Slice 90/161, CT slice
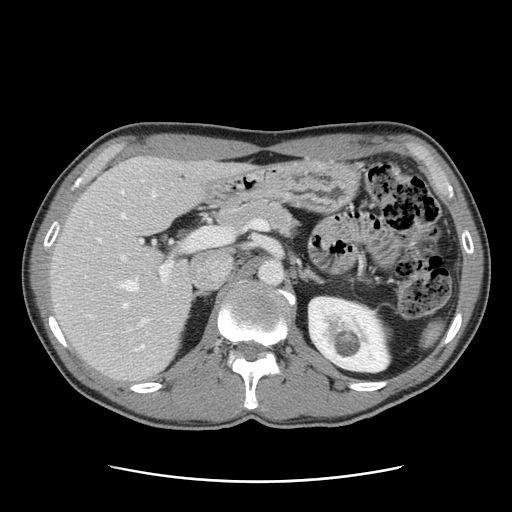

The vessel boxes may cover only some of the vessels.
Hepatic vessel: bounding box {"x1": 159, "y1": 262, "x2": 171, "y2": 284}, {"x1": 140, "y1": 319, "x2": 146, "y2": 324}, {"x1": 140, "y1": 239, "x2": 142, "y2": 242}, {"x1": 128, "y1": 328, "x2": 130, "y2": 329}, {"x1": 97, "y1": 238, "x2": 100, "y2": 241}, {"x1": 120, "y1": 278, "x2": 137, "y2": 290}, {"x1": 135, "y1": 344, "x2": 143, "y2": 350}, {"x1": 121, "y1": 191, "x2": 123, "y2": 193}, {"x1": 121, "y1": 214, "x2": 124, "y2": 217}, {"x1": 123, "y1": 304, "x2": 127, "y2": 306}, {"x1": 151, "y1": 191, "x2": 154, "y2": 197}, {"x1": 121, "y1": 256, "x2": 125, "y2": 259}, {"x1": 88, "y1": 315, "x2": 91, "y2": 316}, {"x1": 141, "y1": 180, "x2": 143, "y2": 181}.